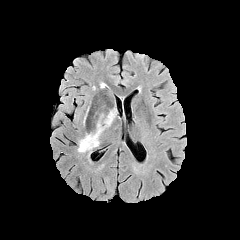
FLAIR MRI.
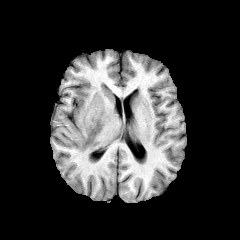
T1-weighted magnetic resonance.
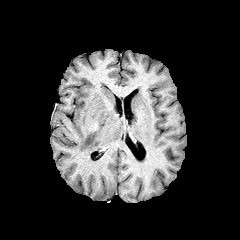
Post-contrast T1-weighted MR.
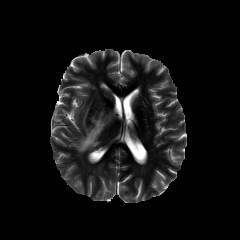
Same slice, T2-weighted MR.
Findings:
- edema: left=77, top=107, right=117, bottom=152
- enhancing tumor: left=89, top=121, right=98, bottom=131